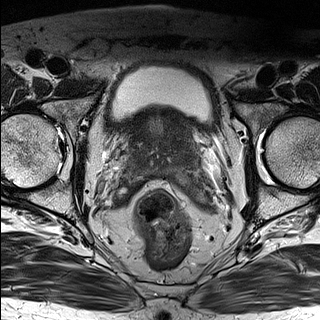
T2-weighted MR image.
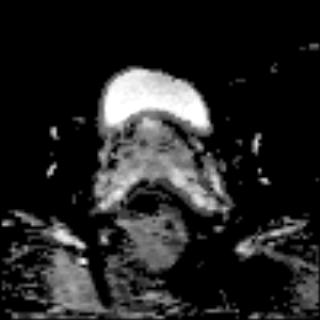
Same slice, ADC MR image.
320x320
The prostate transition zone lies within region(134, 126, 189, 164).